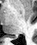
MR image. 37x45.

Segmented structures:
• posterior hippocampus: [13, 36, 17, 37]